Slice index 601 | Field of view 432x432 mm | CT scan slice 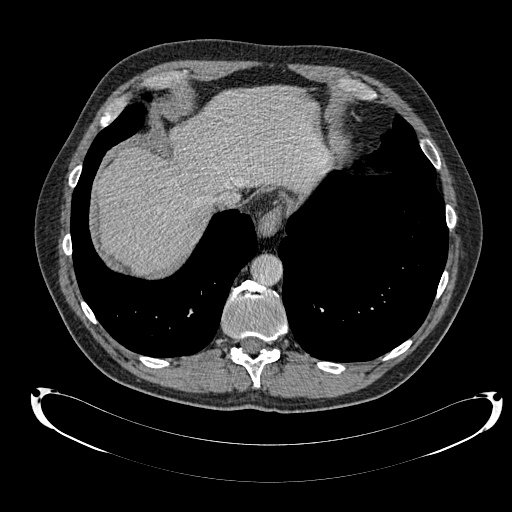 liver:
  - <box>97,86,331,275</box>